CT scan slice. Slice index 71.

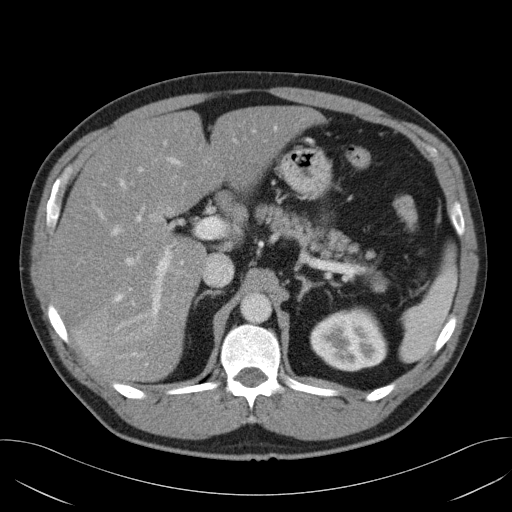

<segmentation>
  <pancreas>left=254, top=204, right=386, bottom=288</pancreas>
</segmentation>